Field of view 240 mm wide, 1.00 mm slice spacing; Brain
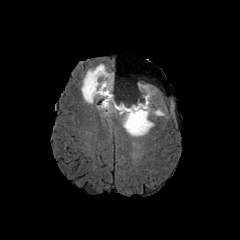
FLAIR MR image.
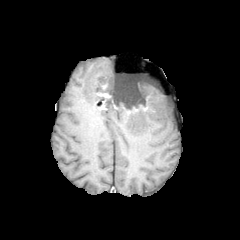
T1-weighted MRI of the same slice.
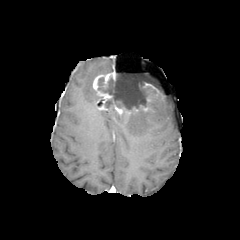
Post-contrast T1-weighted MRI.
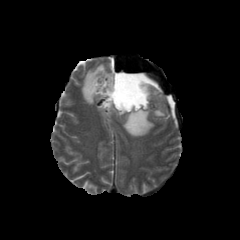
T2-weighted MR.
The non-enhancing tumor core is located at x1=98, y1=77, x2=147, y2=118. The edema appears at x1=81, y1=63, x2=165, y2=137. 2 enhancing tumor regions appear at x1=114, y1=105, x2=123, y2=114; x1=92, y1=72, x2=113, y2=102.